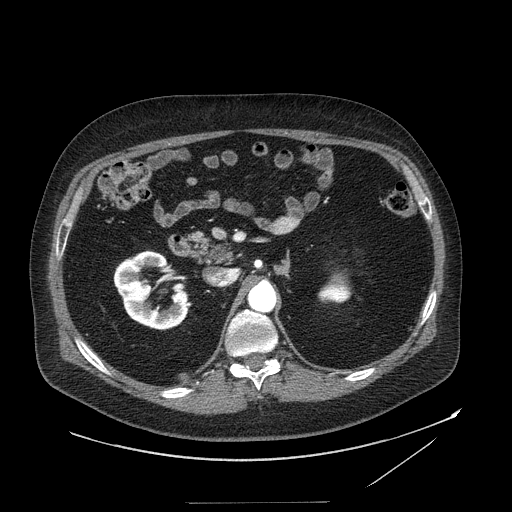
CT scan slice
Segmented structures:
• pancreatic tumor: left=209, top=244, right=227, bottom=259
• pancreas: left=190, top=231, right=233, bottom=265